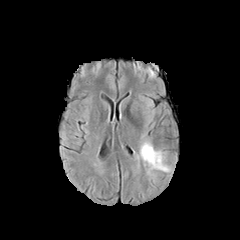
FLAIR MRI.
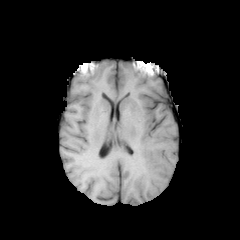
T1-weighted MRI.
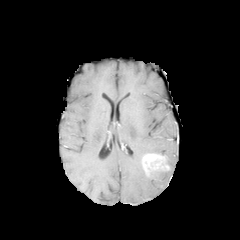
Post-contrast T1-weighted MR image.
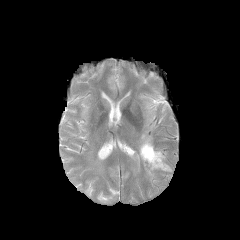
T2-weighted MR image of the same slice.
enhancing_tumor:
  - (left=141, top=150, right=170, bottom=173)
edema:
  - (left=131, top=132, right=166, bottom=169)